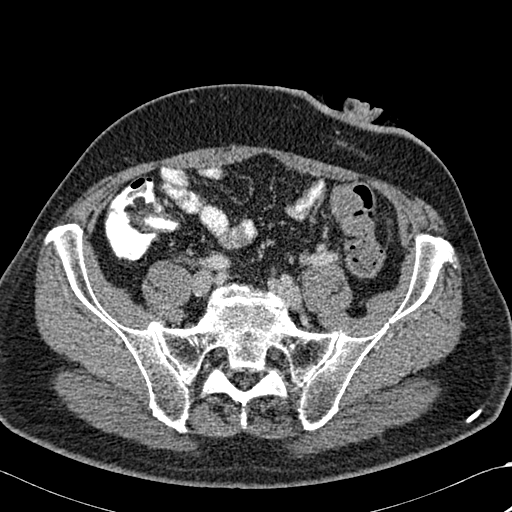 CT image, 512x512 px
bone: [241,409,246,425], [46,224,453,430]